Image width 404 mm | CT image 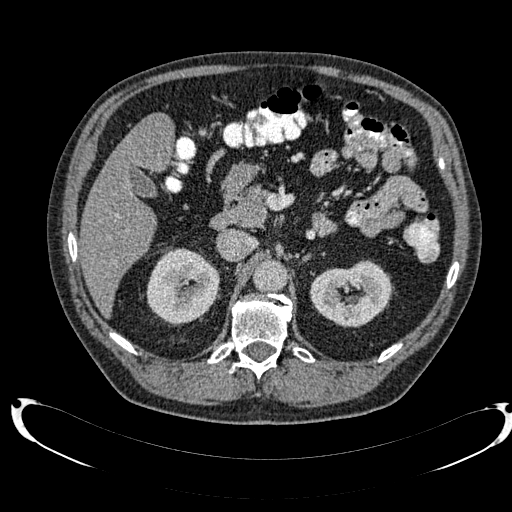
Segmented structures:
- liver: x1=81, y1=116, x2=173, y2=318
- kidney: x1=310, y1=261, x2=391, y2=326; x1=147, y1=248, x2=219, y2=324
- hepatic lesion: x1=148, y1=114, x2=171, y2=132